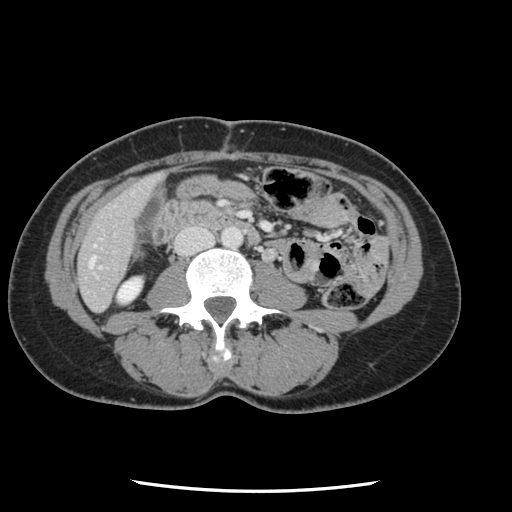
512x512 px | Computed tomography

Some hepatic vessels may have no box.
hepatic_vessel:
  - [89,256,94,265]